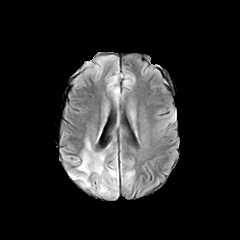
FLAIR MRI.
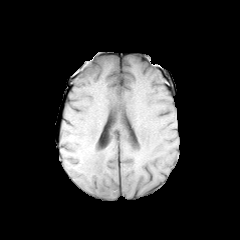
T1-weighted magnetic resonance.
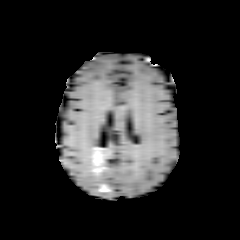
Same slice, post-contrast T1-weighted MR.
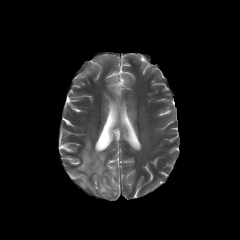
T2-weighted MR image.
edema: [80, 153, 93, 170] | non-enhancing tumor core: [93, 154, 101, 172]